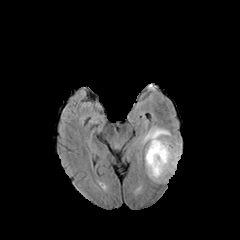
FLAIR MR.
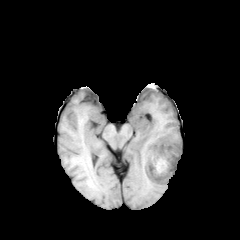
T1-weighted MRI of the same slice.
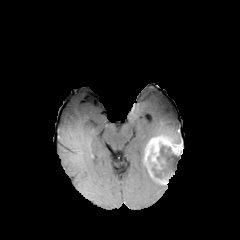
Post-contrast T1-weighted MR of the same slice.
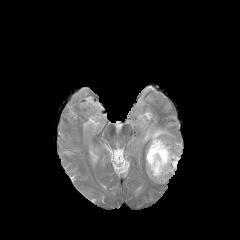
T2-weighted MR image of the same slice.
240x240.
Edema: bounding box l=132, t=118, r=181, b=153; l=137, t=153, r=160, b=183.
Non-enhancing tumor core: bounding box l=146, t=142, r=179, b=181.
Enhancing tumor: bounding box l=144, t=136, r=183, b=162.